Slice 58 of 154, CT scan slice

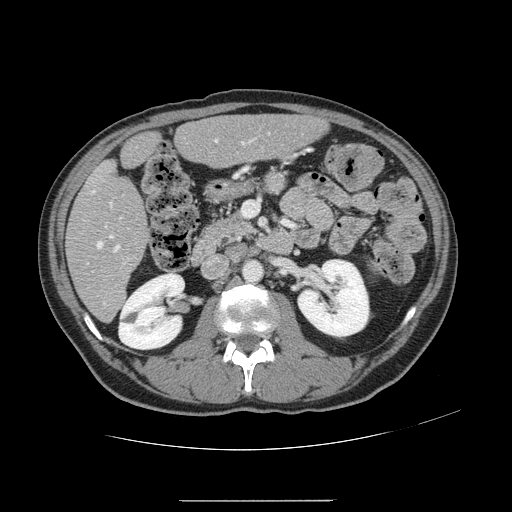 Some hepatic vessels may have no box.
11 hepatic vessel regions are bounded by region(251, 139, 253, 140); region(215, 139, 217, 141); region(114, 246, 119, 250); region(119, 217, 121, 218); region(241, 142, 245, 144); region(105, 225, 106, 227); region(104, 302, 106, 306); region(110, 202, 111, 206); region(90, 190, 94, 193); region(97, 242, 102, 248); region(110, 235, 112, 237).